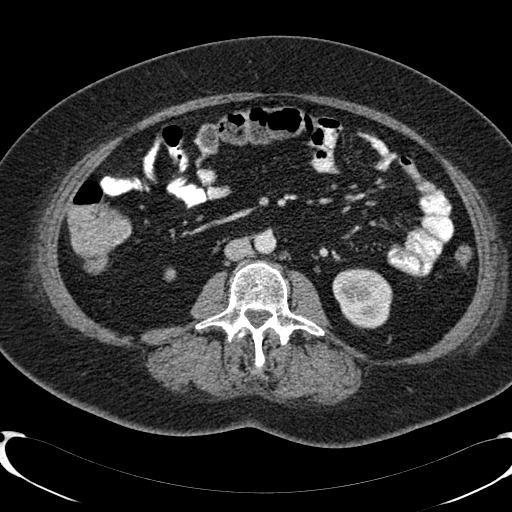

CT slice; Abdomen; 512x512

Kidney at left=334, top=270, right=391, bottom=327.